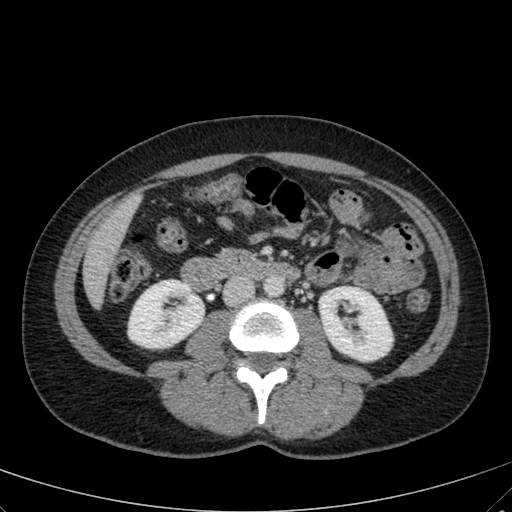 Computed tomography

Liver — [83, 203, 132, 308].
Kidney — [128, 280, 203, 347], [319, 287, 392, 360].